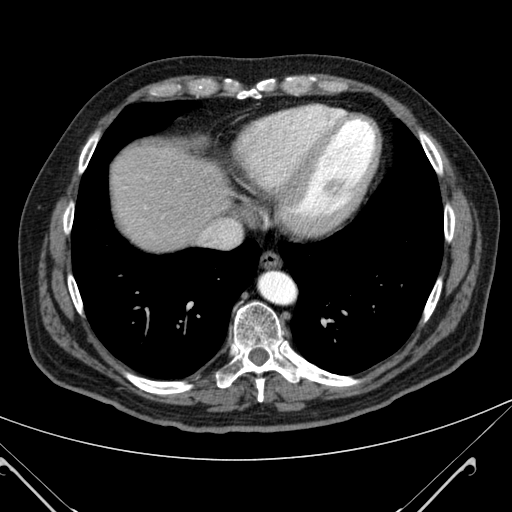
CT slice
The liver lies within <box>109,143,230,253</box>.